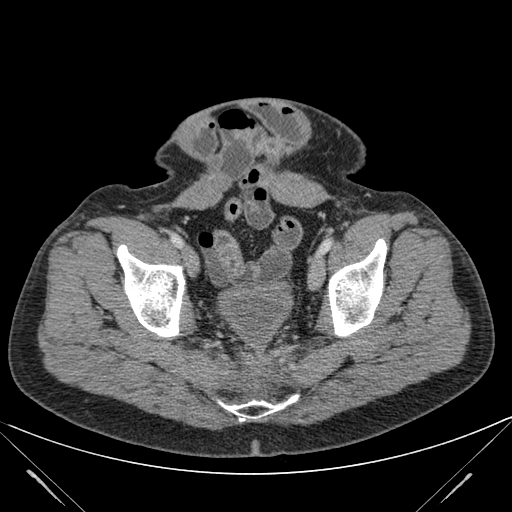

Pelvis; CT scan slice

Annotated regions:
* urinary bladder: l=217, t=283, r=293, b=339